Slice index 275. CT slice. Image width 383 mm.
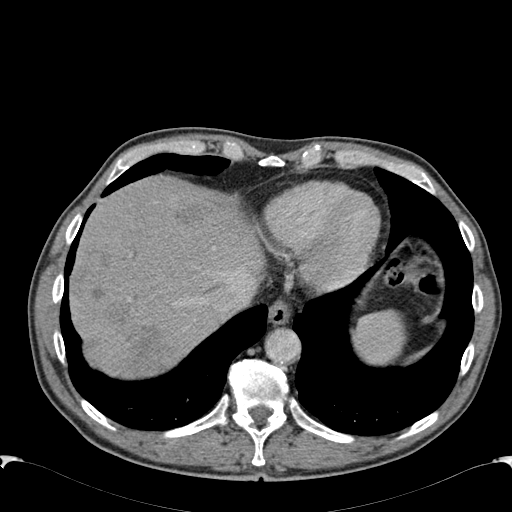 • liver: 70, 175, 263, 376
• liver lesion: 178, 205, 203, 224; 129, 327, 180, 375; 106, 304, 127, 322; 93, 288, 101, 299